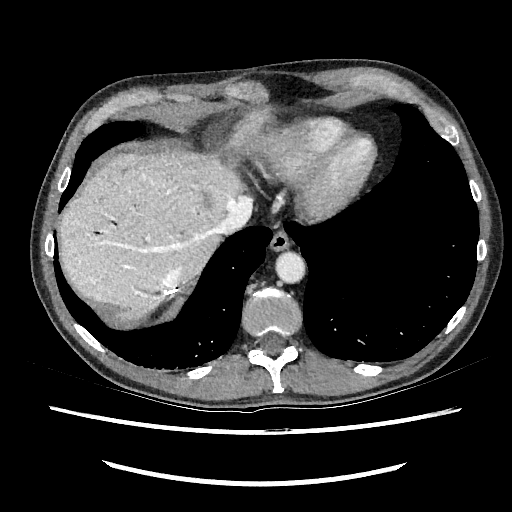
CT slice; Liver
Segmented structures:
• liver: l=230, t=111, r=300, b=162; l=60, t=149, r=246, b=321
• focal liver lesion: l=201, t=191, r=210, b=206